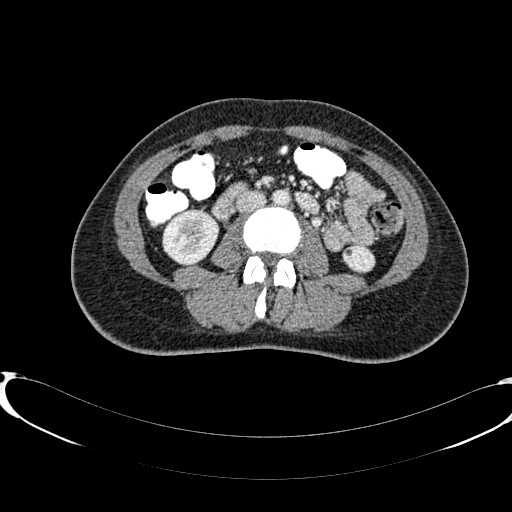

512x512 px | CT slice
kidney: 163,212,217,263; 345,248,372,270